Field of view 480 mm wide, 1.25 mm slice spacing, Image size 512x512, Thorax, Computed tomography

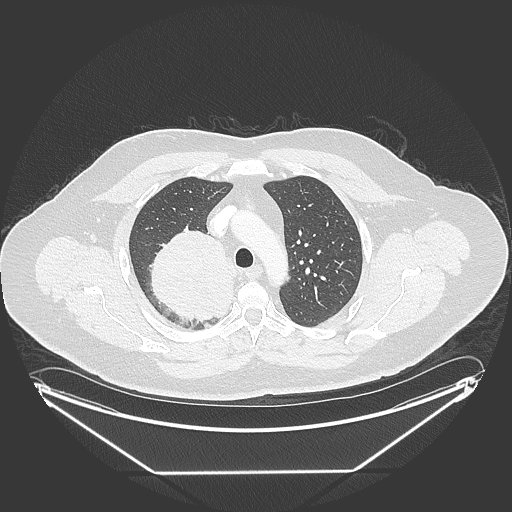 <segmentation>
  <lung_tumor>[148, 228, 234, 327]</lung_tumor>
</segmentation>